Abdomen, CT scan slice, 512x512, Image width 373 mm 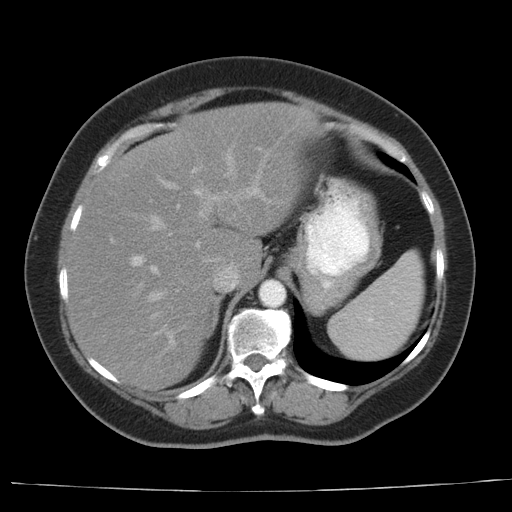

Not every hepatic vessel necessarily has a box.
hepatic_vessel:
  - region(151, 217, 161, 229)
  - region(176, 206, 178, 207)
  - region(169, 337, 172, 341)
  - region(196, 243, 198, 246)
  - region(149, 293, 158, 300)
  - region(199, 213, 202, 215)
  - region(131, 256, 141, 265)
  - region(151, 267, 156, 273)
  - region(165, 183, 173, 188)
  - region(195, 190, 200, 194)